CT image, Image size 512x512

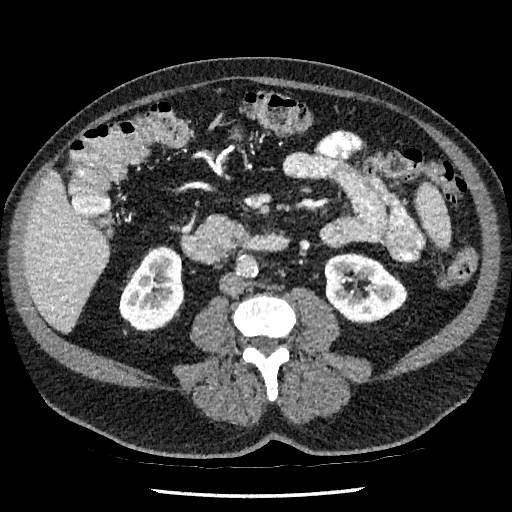

• kidney: rect(325, 255, 405, 321); rect(120, 250, 182, 329)
• liver: rect(23, 169, 108, 332)